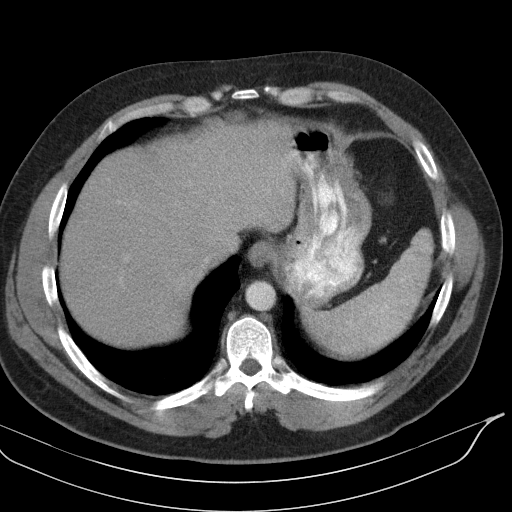

CT | Abdomen

The spleen is located at 302,231,432,358.